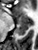 Medial temporal lobe. MRI slice.
The anterior hippocampus is at [16,15,28,24]. The posterior hippocampus appears at [16,25,28,35].